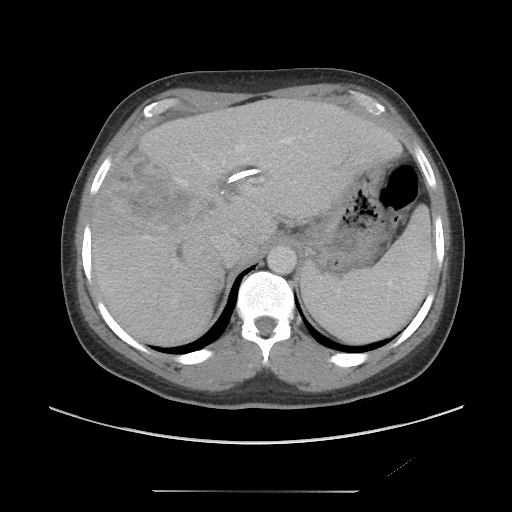

CT slice. Abdomen. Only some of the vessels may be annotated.
The liver tumor lies within (x1=103, y1=156, x2=215, y2=229). 7 hepatic vessel regions are located at (x1=236, y1=144, x2=244, y2=152), (x1=280, y1=137, x2=294, y2=142), (x1=176, y1=178, x2=186, y2=185), (x1=203, y1=162, x2=208, y2=168), (x1=250, y1=180, x2=253, y2=181), (x1=140, y1=236, x2=151, y2=239), (x1=243, y1=158, x2=248, y2=161).